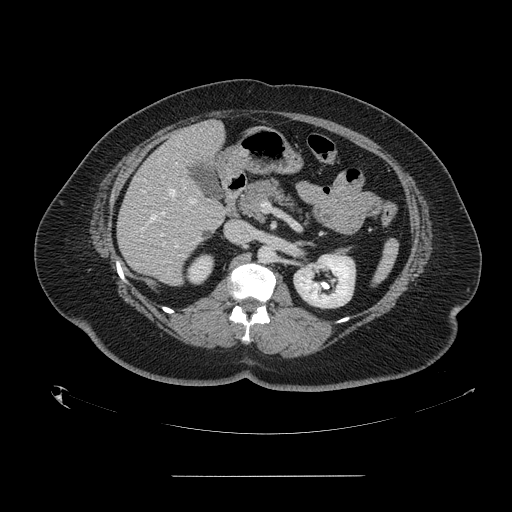 CT slice.
- spleen: l=374, t=241, r=397, b=283